Slice 103/130. Cardiac. MR.

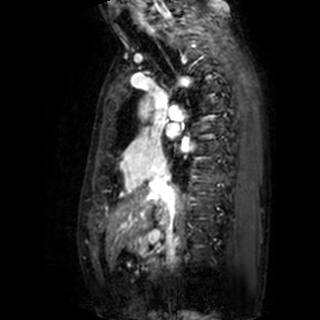

Segmented structures:
• left atrium: [182, 141, 194, 150], [166, 125, 178, 138]